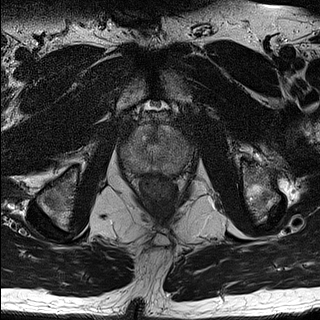
T2-weighted magnetic resonance.
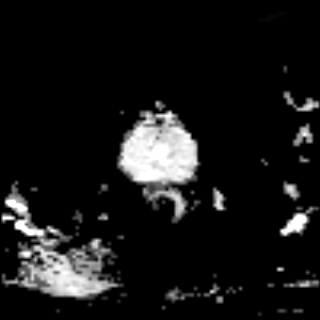
Same slice, ADC MR.
Prostate
Annotated regions:
* prostate peripheral zone: <bbox>120, 124, 191, 180</bbox>
* prostate transition zone: <bbox>140, 124, 170, 163</bbox>